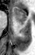
MR image; Medial temporal lobe

The anterior hippocampus is located at region(12, 6, 26, 23).